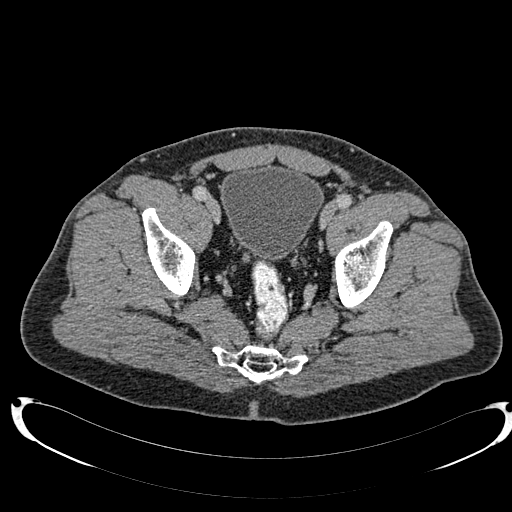 Image size 512x512, Lower abdomen, CT scan slice

Segmented structures:
* urinary bladder: (left=221, top=163, right=324, bottom=261)